Image size 512x512, Computed tomography
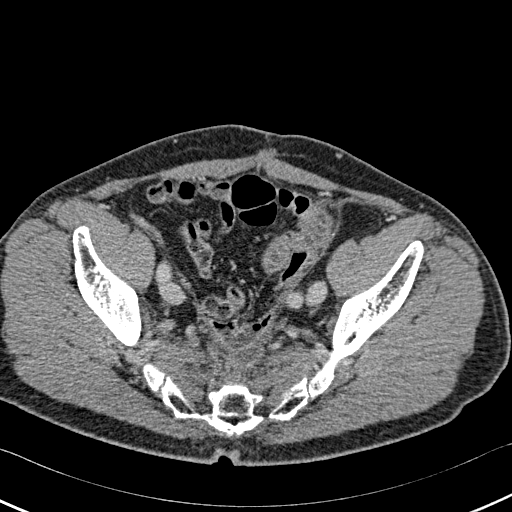
Bone at box=[144, 365, 263, 434]; box=[72, 226, 143, 353]; box=[269, 241, 423, 420].